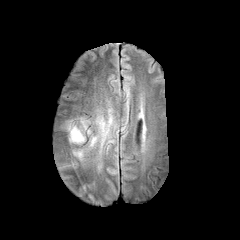
FLAIR magnetic resonance.
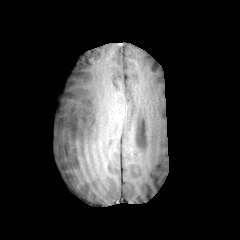
T1-weighted magnetic resonance of the same slice.
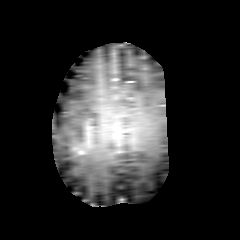
Post-contrast T1-weighted MR.
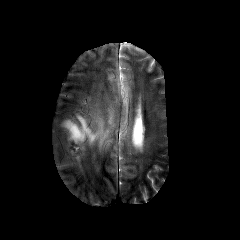
T2-weighted magnetic resonance.
Head, 240x240
edema:
  - box=[66, 117, 94, 142]